Abdomen. CT. 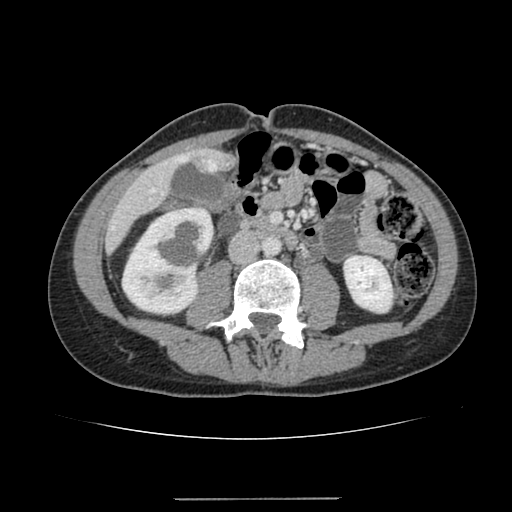
Kidney: bounding box [344,256,392,311], [122,208,212,312].
Liver: bounding box [104,150,234,254].